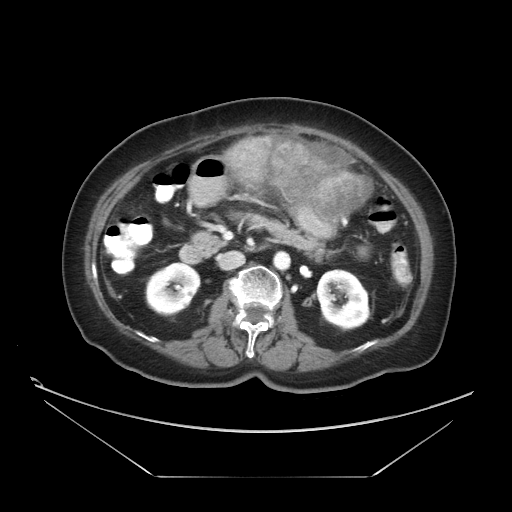
CT scan slice | Abdomen | 512x512
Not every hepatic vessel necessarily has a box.
liver_tumor:
  - 226:136:373:223